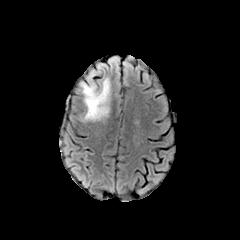
FLAIR MRI.
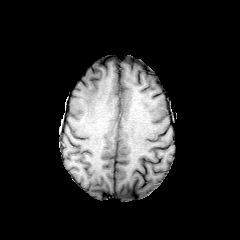
T1-weighted MR image.
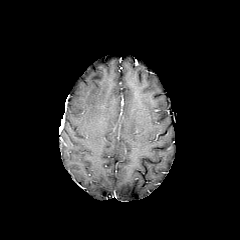
Post-contrast T1-weighted MR of the same slice.
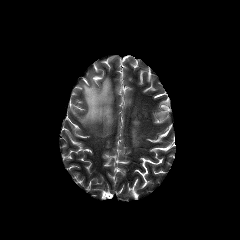
T2-weighted MRI.
Edema: l=80, t=70, r=110, b=121.